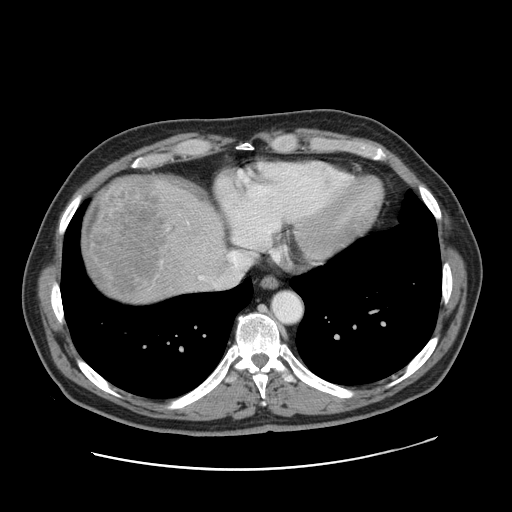 512x512; Liver; CT image
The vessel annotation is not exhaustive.
Liver tumor: bounding box x1=84, y1=180, x2=164, y2=295.
Hepatic vessel: bounding box x1=167, y1=227, x2=168, y2=229.